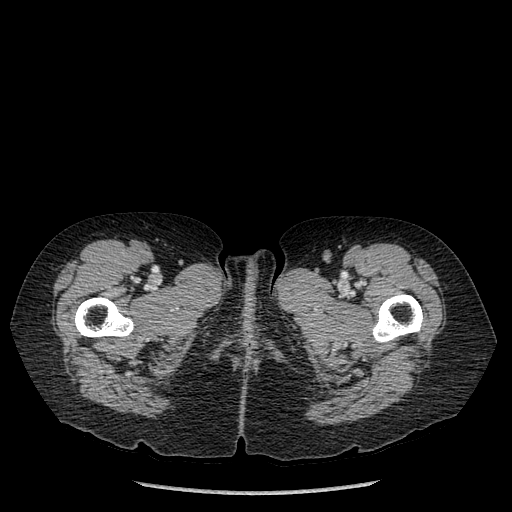 CT slice. Image size 512x512.
<segmentation>
  <bone>x1=72 y1=297 x2=134 y2=337, x1=372 y1=293 x2=423 y2=342</bone>
</segmentation>